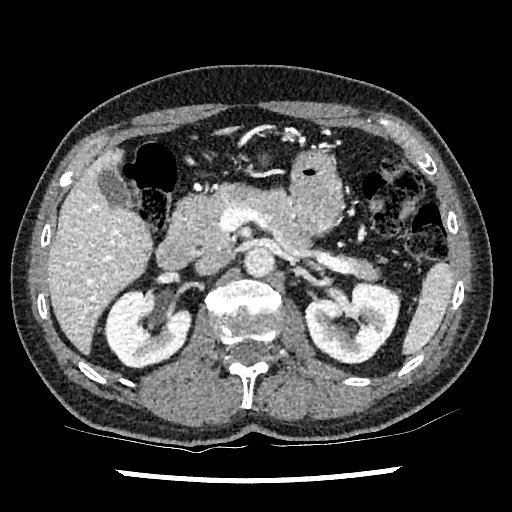 CT

2 liver regions are bounded by (48, 149, 152, 354), (215, 127, 238, 135). 2 kidney regions are located at (106, 293, 189, 366), (306, 284, 398, 362).